Head
FLAIR MRI.
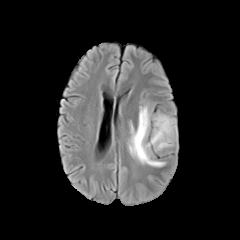
T1-weighted MR.
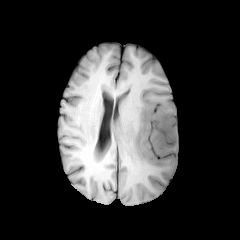
Post-contrast T1-weighted magnetic resonance.
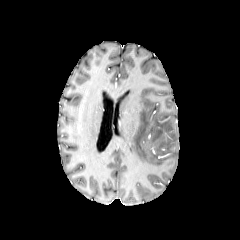
T2-weighted MRI.
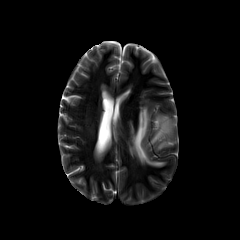
The edema is at box(126, 100, 177, 167).